512x512 | Slice 158/245 | Computed tomography

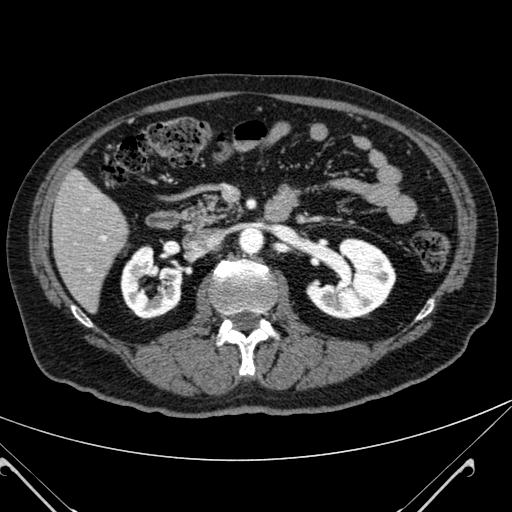 2 kidney regions are bounded by left=121, top=247, right=181, bottom=317; left=308, top=240, right=394, bottom=317. The liver is bounded by left=52, top=173, right=127, bottom=309.